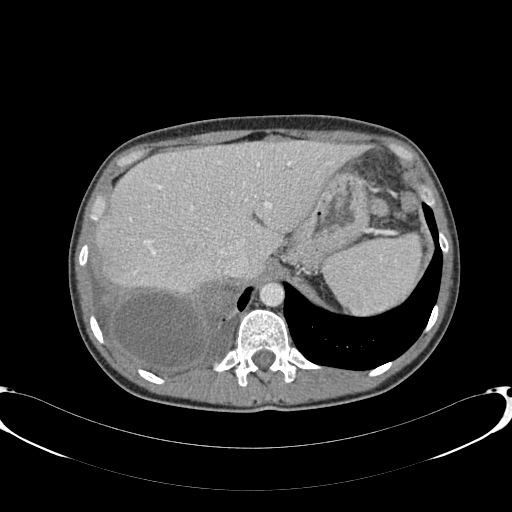

Image size 512x512, Liver, CT

Segmented structures:
• liver: l=94, t=140, r=373, b=292